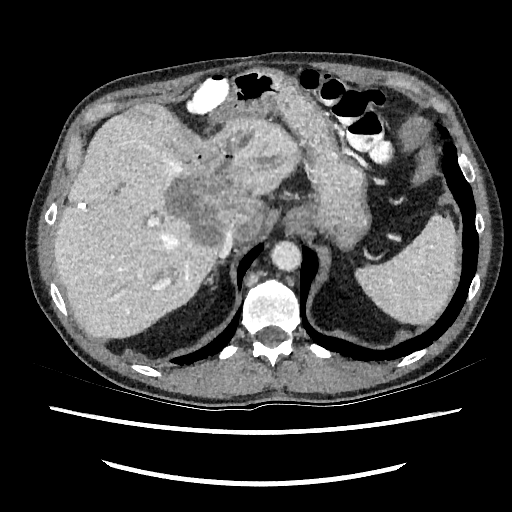

CT slice.
<segmentation>
  <liver>x1=53 y1=102 x2=299 y2=338</liver>
  <focal_liver_lesion>x1=193 y1=154 x2=206 y2=164, x1=164 y1=169 x2=262 y2=245</focal_liver_lesion>
</segmentation>